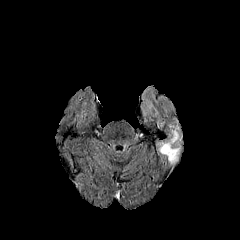
FLAIR MRI.
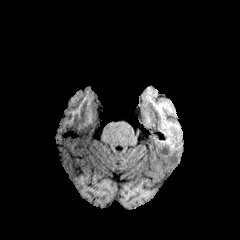
T1-weighted magnetic resonance.
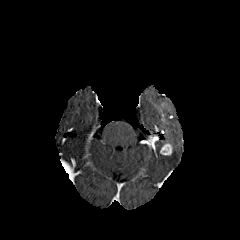
Post-contrast T1-weighted MR.
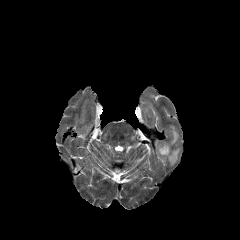
T2-weighted MRI.
Head
Edema = rect(165, 124, 182, 165); rect(156, 139, 167, 152).
Enhancing tumor = rect(160, 140, 172, 155).